CT image, 512x512

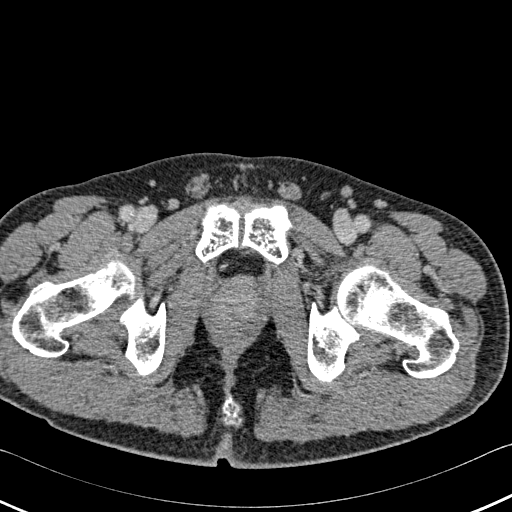

{"bone": ["0 262 165 374", "307 266 458 381", "223 397 239 425", "195 205 291 264"]}